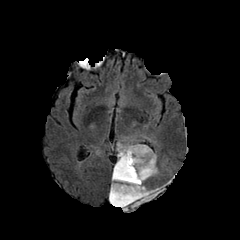
FLAIR MR image.
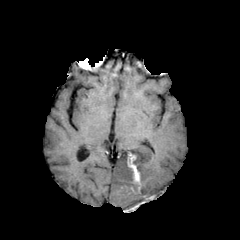
T1-weighted magnetic resonance of the same slice.
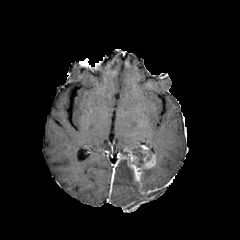
Post-contrast T1-weighted MRI.
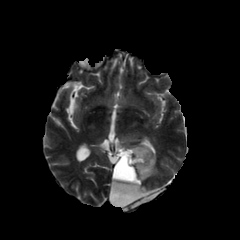
T2-weighted MRI.
Brain
Non-enhancing tumor core — region(110, 146, 157, 208).
Enhancing tumor — region(112, 152, 122, 181); region(130, 155, 141, 182).
Edema — region(140, 146, 163, 198); region(109, 193, 135, 211); region(116, 180, 133, 193); region(116, 144, 142, 153).